Slice 60 of 93; Computed tomography
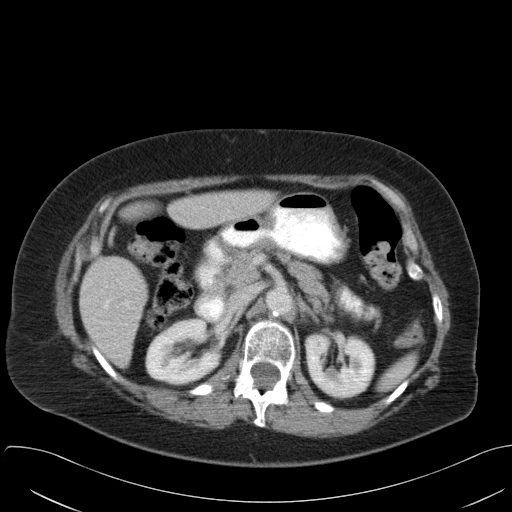 The spleen appears at 379 354 416 390.